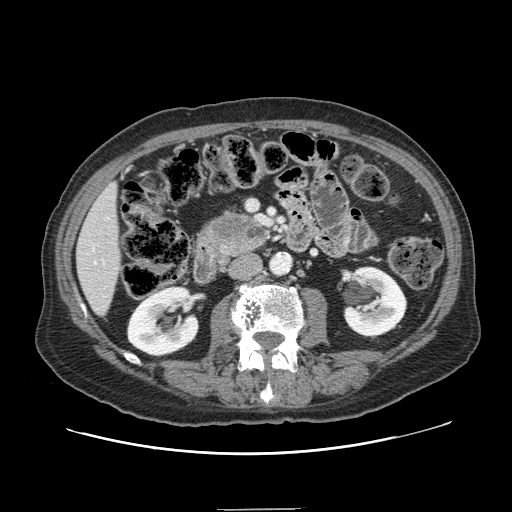
512x512 px; CT

<segmentation>
  <pancreatic_tumor>{"x1": 210, "y1": 214, "x2": 251, "y2": 240}</pancreatic_tumor>
  <pancreas>{"x1": 207, "y1": 210, "x2": 266, "y2": 257}</pancreas>
</segmentation>